FLAIR MR.
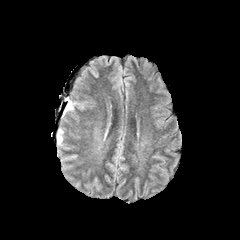
T1-weighted MRI.
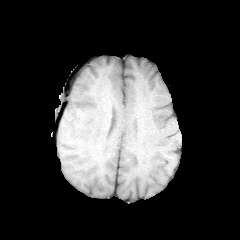
Post-contrast T1-weighted MR image.
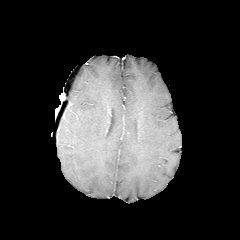
T2-weighted MR.
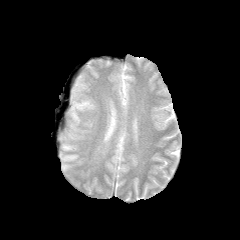
Brain
edema: 66, 100, 86, 111